Brain; Slice 112/155
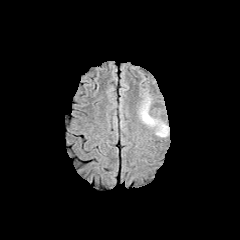
FLAIR MR.
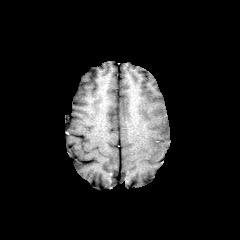
Same slice, T1-weighted magnetic resonance.
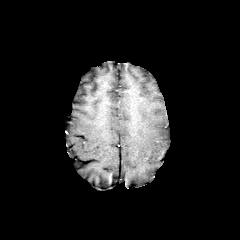
Post-contrast T1-weighted MR image.
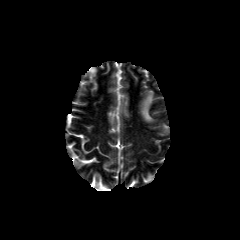
T2-weighted MR.
* edema: l=139, t=89, r=168, b=137